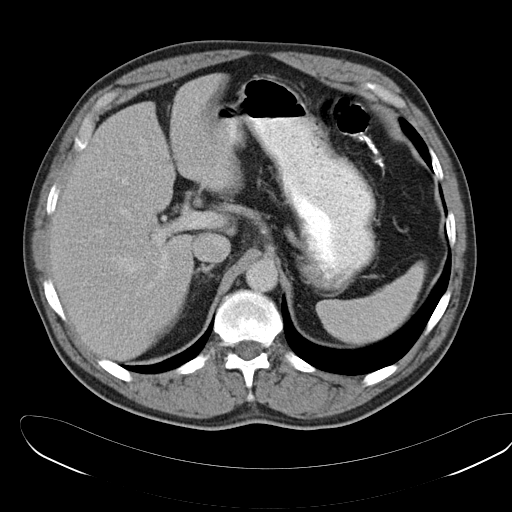
CT image. 512x512 px.

spleen:
  - 317 264 425 343